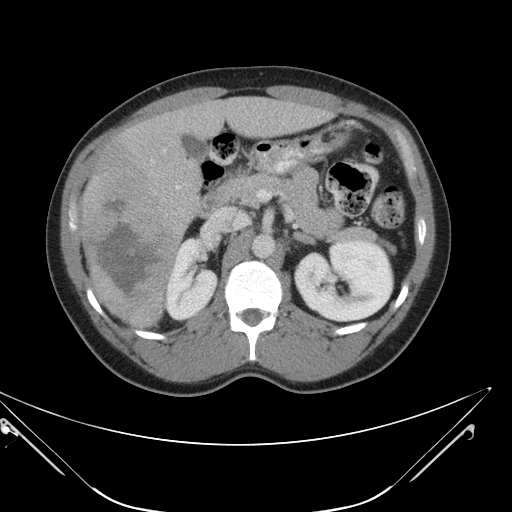 CT image | 512x512
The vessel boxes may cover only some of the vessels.
• liver tumor: [84, 143, 179, 327]
• hepatic vessel: [151, 160, 154, 163], [176, 185, 179, 188], [163, 149, 165, 151], [202, 208, 243, 233]